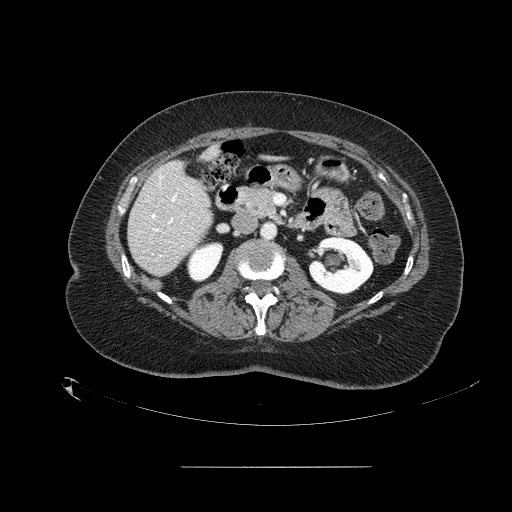 CT
pancreas: {"x1": 234, "y1": 185, "x2": 277, "y2": 219}